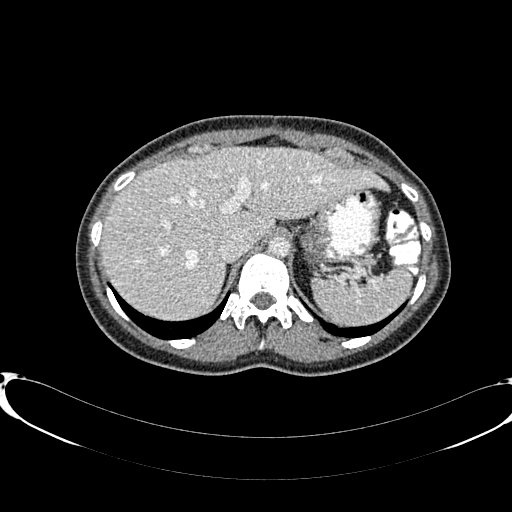
CT image. 512x512 px.

Liver: box=[102, 147, 389, 318].